CT scan slice, Abdomen
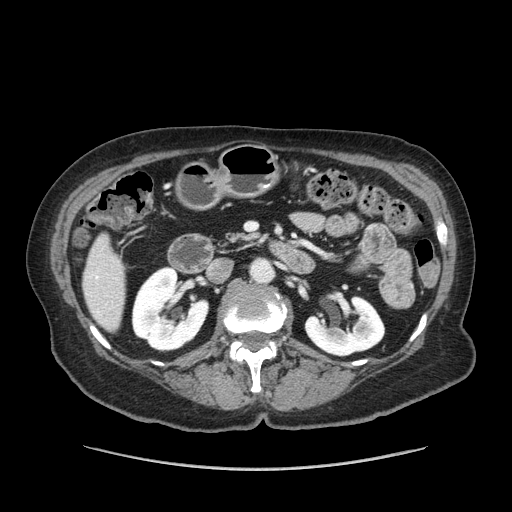 The pancreas is located at x1=232 y1=233 x2=257 y2=241.